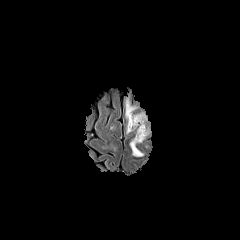
FLAIR MR image.
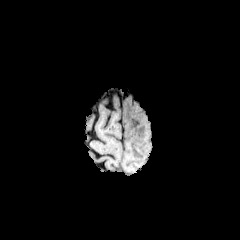
T1-weighted MRI of the same slice.
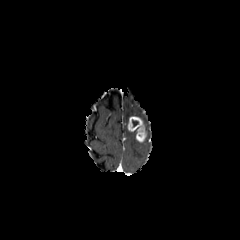
Post-contrast T1-weighted MR.
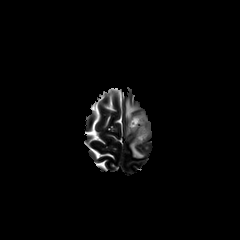
T2-weighted MRI.
Head; Image size 240x240
The enhancing tumor is located at {"x1": 127, "y1": 116, "x2": 147, "y2": 142}. 3 edema regions appear at {"x1": 130, "y1": 139, "x2": 147, "y2": 157}, {"x1": 124, "y1": 98, "x2": 139, "y2": 124}, {"x1": 136, "y1": 110, "x2": 151, "y2": 140}.